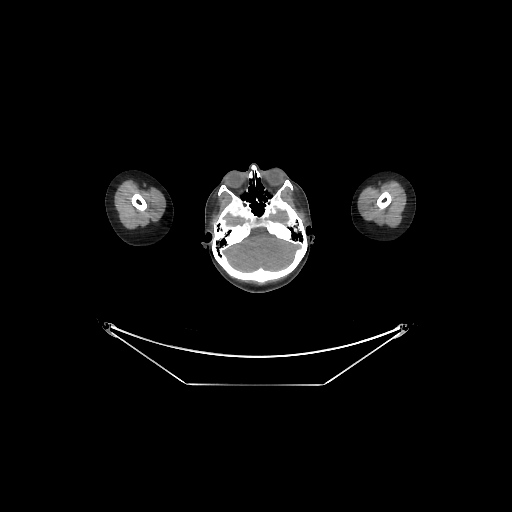 CT slice; Image size 512x512
3 brain regions are located at 224:226:297:270, 228:217:244:224, 269:211:287:222.